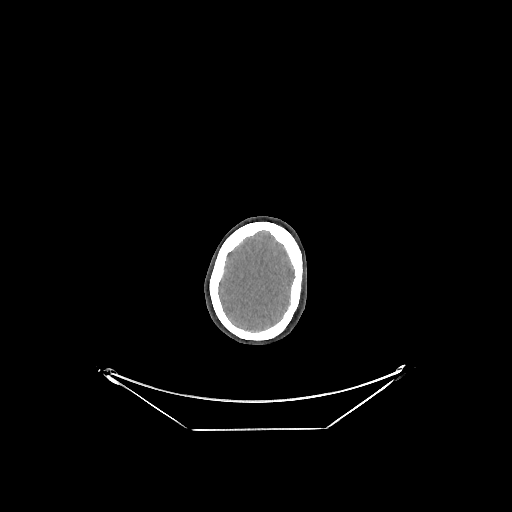

CT. 512x512 px.

brain:
  - 218:231:294:331